Abdomen, CT slice, Slice index 56 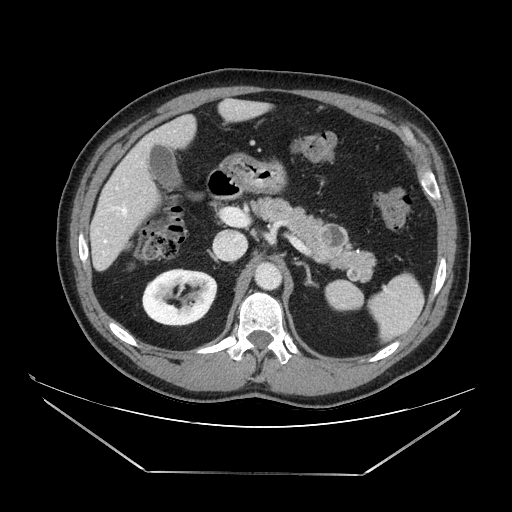

pancreas:
  - region(251, 197, 376, 281)
pancreatic_tumor:
  - region(317, 223, 348, 248)